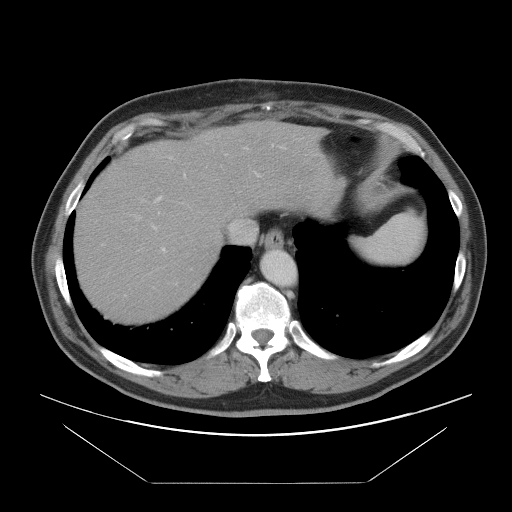 CT, 512x512
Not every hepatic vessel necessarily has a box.
8 hepatic vessel regions are bounded by box=[153, 226, 155, 228]; box=[257, 173, 258, 175]; box=[162, 248, 165, 251]; box=[156, 197, 160, 200]; box=[137, 216, 140, 219]; box=[281, 146, 285, 148]; box=[184, 174, 185, 176]; box=[272, 144, 273, 146].